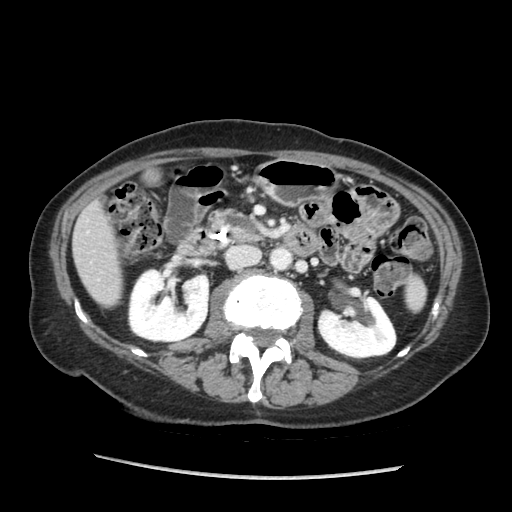
Computed tomography; Abdomen
Pancreas — <bbox>210, 209, 261, 240</bbox>.